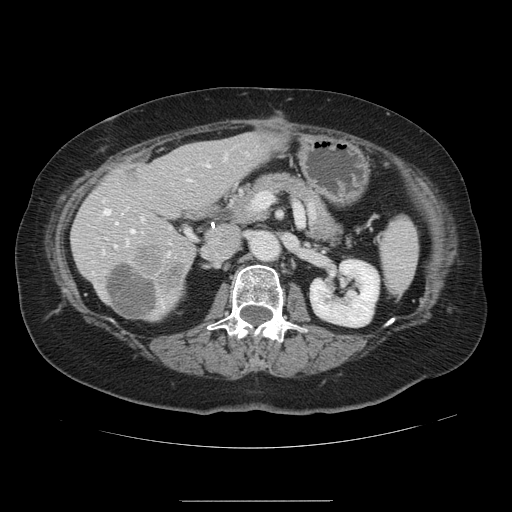
CT slice. 512x512 px. Liver.

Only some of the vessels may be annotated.
2 liver tumor regions are bounded by left=109, top=264, right=158, bottom=318; left=132, top=244, right=188, bottom=289. 12 hepatic vessel regions are bounded by left=114, top=245, right=115, bottom=246; left=125, top=239, right=127, bottom=244; left=206, top=164, right=208, bottom=165; left=246, top=153, right=249, bottom=154; left=166, top=251, right=169, bottom=255; left=102, top=250, right=103, bottom=253; left=141, top=217, right=143, bottom=220; left=115, top=222, right=117, bottom=223; left=224, top=154, right=226, bottom=158; left=130, top=229, right=133, bottom=232; left=103, top=208, right=109, bottom=214; left=187, top=179, right=190, bottom=180.